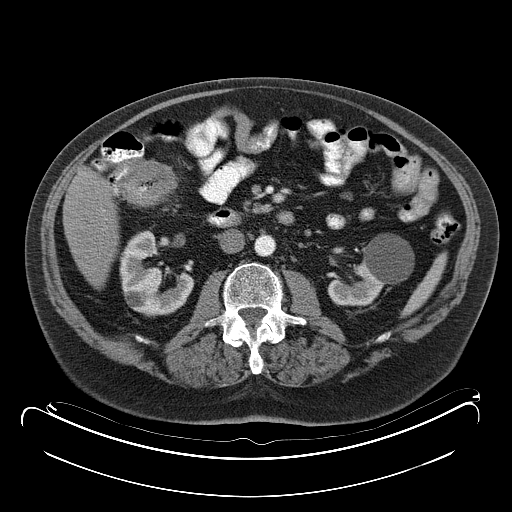

CT slice
Colon tumor = [124, 160, 177, 206].